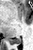 Image size 33x50 | MR image | Medial temporal lobe

Posterior hippocampus: {"x1": 9, "y1": 37, "x2": 21, "y2": 43}.